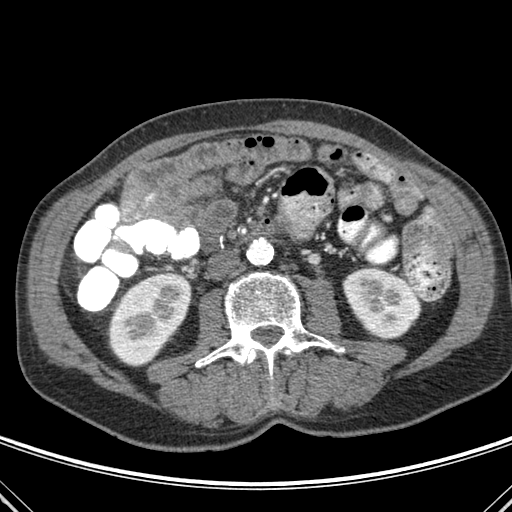

Image size 512x512; Abdomen; CT slice
<segmentation>
  <bone>195,272,344,398</bone>
  <kidney>110,274,190,364; 344,269,419,337</kidney>
</segmentation>